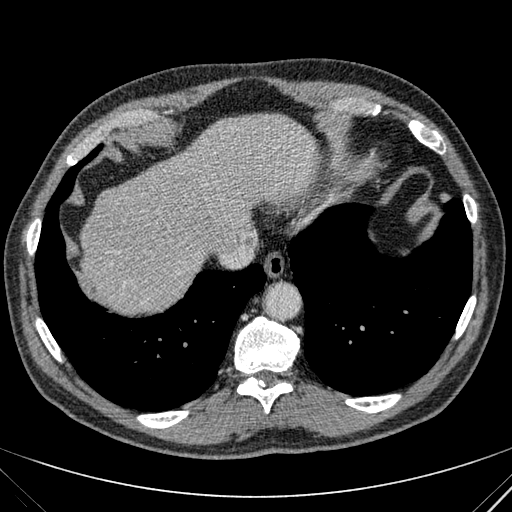

Computed tomography, Image size 512x512, Abdomen
liver: 81 114 318 312